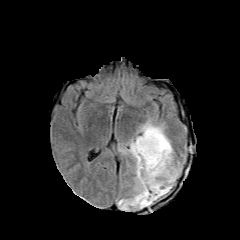
FLAIR MRI.
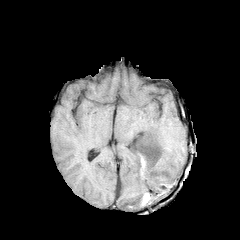
T1-weighted MR image.
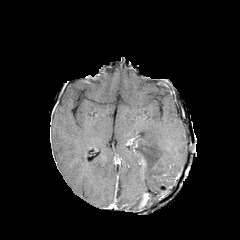
Post-contrast T1-weighted MR.
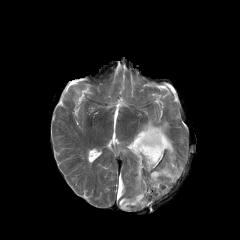
Same slice, T2-weighted magnetic resonance.
The edema lies within 117,119,181,211. The non-enhancing tumor core lies within 130,136,140,153.